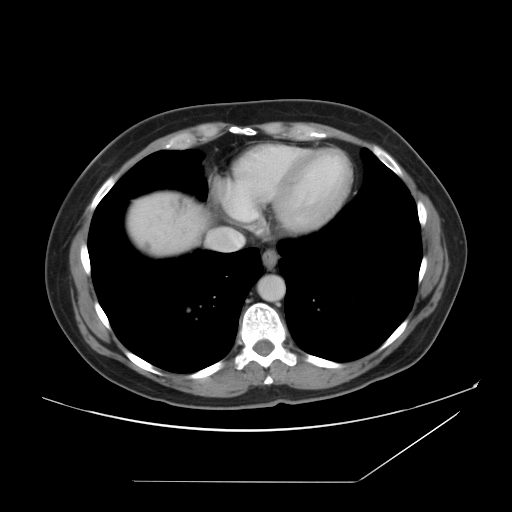 CT image | Abdomen | 512x512 px
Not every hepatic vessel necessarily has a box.
- liver tumor: [x1=143, y1=241, x2=152, y2=251]